CT scan slice
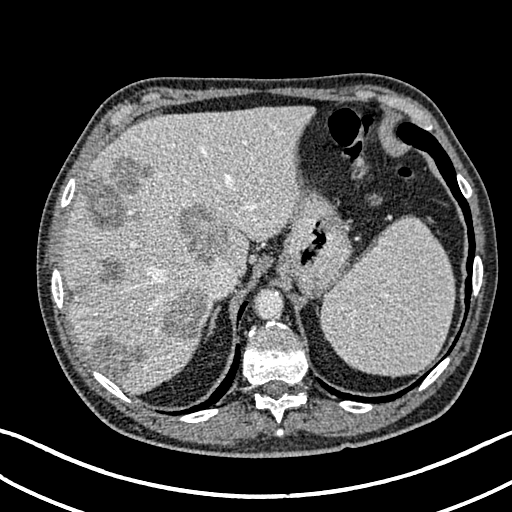 Liver — 197:312:207:330, 64:107:314:392.
Focal liver lesion — 100:257:123:284, 91:333:143:379, 181:204:229:262, 161:291:208:341, 75:277:91:296, 83:155:154:230.